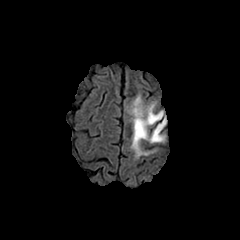
FLAIR MR image.
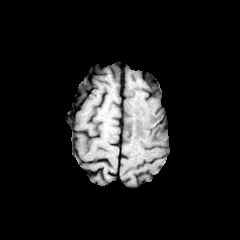
T1-weighted MRI of the same slice.
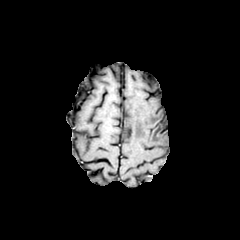
Post-contrast T1-weighted MRI.
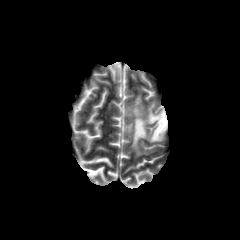
T2-weighted MR.
240x240 px.
edema: 128,94,166,156 | non-enhancing tumor core: 154,117,165,139